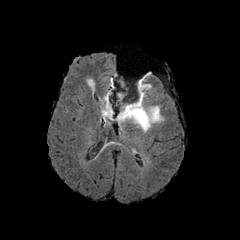
FLAIR MR.
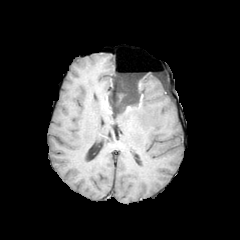
T1-weighted MR image of the same slice.
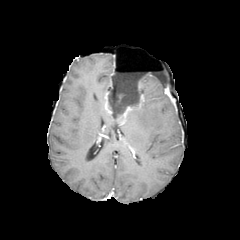
Same slice, post-contrast T1-weighted MRI.
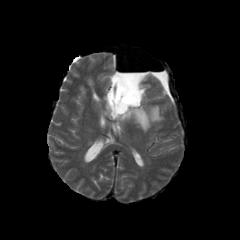
T2-weighted magnetic resonance of the same slice.
2 edema regions are located at {"x1": 105, "y1": 75, "x2": 111, "y2": 89}, {"x1": 100, "y1": 75, "x2": 164, "y2": 132}. The enhancing tumor appears at {"x1": 123, "y1": 106, "x2": 132, "y2": 120}. 2 non-enhancing tumor core regions are located at {"x1": 107, "y1": 90, "x2": 113, "y2": 106}, {"x1": 116, "y1": 78, "x2": 143, "y2": 120}.